FLAIR MRI.
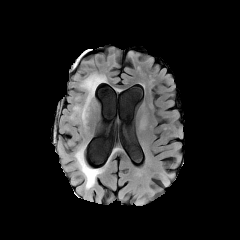
T1-weighted magnetic resonance.
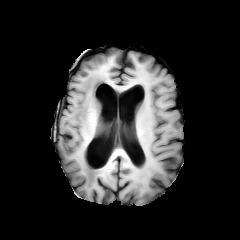
Post-contrast T1-weighted MR image.
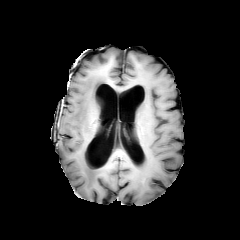
T2-weighted MR image.
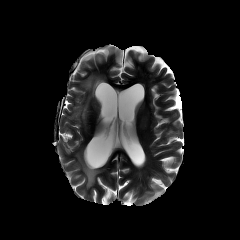
Head
Segmented structures:
- edema: <box>67,145,101,189</box>, <box>81,74,104,103</box>